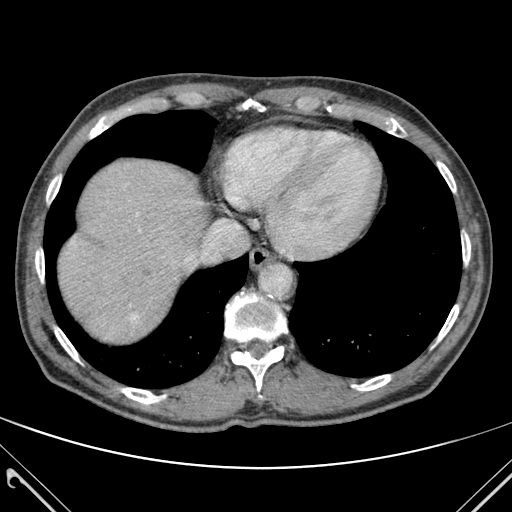

CT slice
The liver appears at bbox=[59, 160, 206, 342]. 2 lung regions are located at bbox=[289, 121, 461, 376]; bbox=[44, 110, 248, 388]. 13 bone regions are located at bbox=[437, 162, 455, 191]; bbox=[381, 118, 403, 135]; bbox=[90, 117, 111, 137]; bbox=[35, 248, 44, 282]; bbox=[462, 234, 470, 263]; bbox=[352, 375, 390, 390]; bbox=[437, 305, 458, 341]; bbox=[225, 292, 286, 341]; bbox=[122, 388, 164, 404]; bbox=[55, 327, 79, 361]; bbox=[46, 175, 60, 203]; bbox=[231, 346, 283, 390]; bbox=[241, 99, 265, 111].